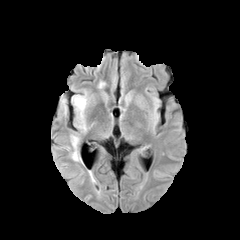
FLAIR MR image.
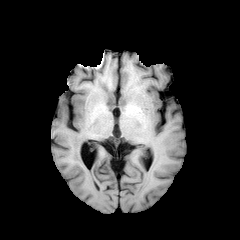
T1-weighted MRI of the same slice.
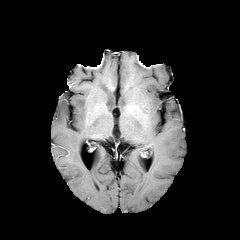
Post-contrast T1-weighted MR of the same slice.
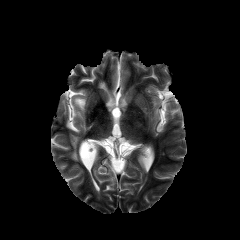
T2-weighted MRI.
240x240 px
edema:
  - box=[61, 100, 68, 114]
  - box=[68, 91, 89, 161]